FLAIR magnetic resonance.
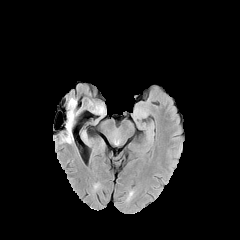
T1-weighted MR image.
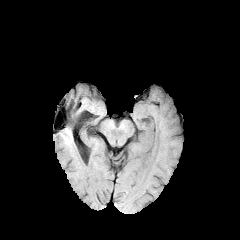
Post-contrast T1-weighted MR.
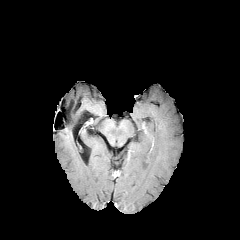
T2-weighted MRI.
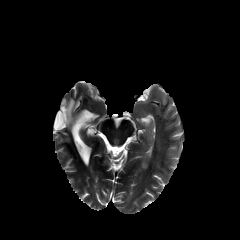
Edema: bounding box (x1=65, y1=97, x2=79, y2=138).